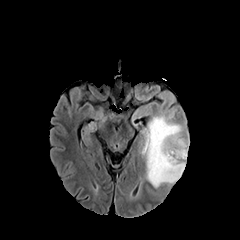
FLAIR MR image.
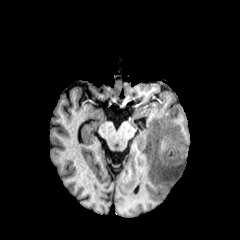
Same slice, T1-weighted magnetic resonance.
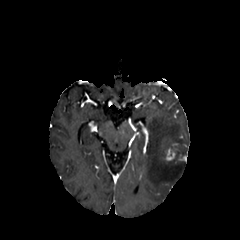
Post-contrast T1-weighted MR image of the same slice.
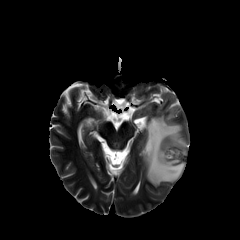
T2-weighted MRI.
The edema is located at bbox=[145, 115, 189, 186].